Liver, 512x512 px, CT slice

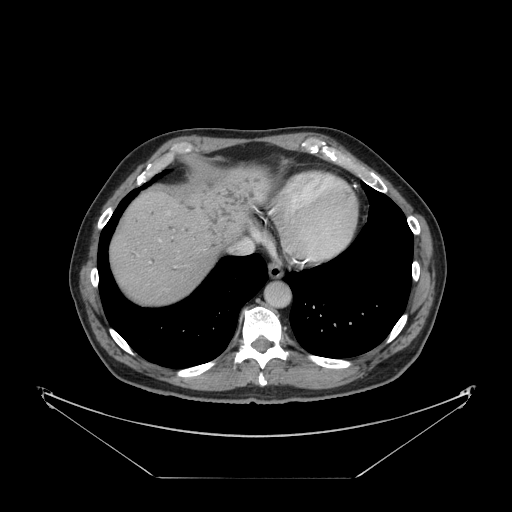
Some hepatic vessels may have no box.
Segmented structures:
• hepatic vessel: 253:231:260:240, 230:238:253:253